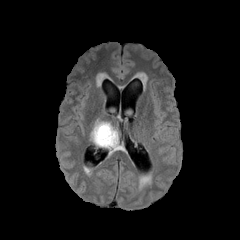
FLAIR MR image.
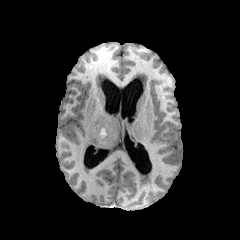
T1-weighted MR.
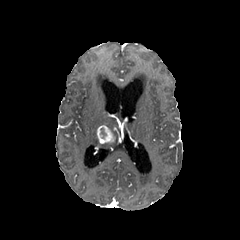
Post-contrast T1-weighted MR image.
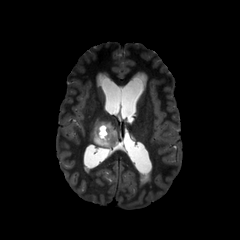
T2-weighted MR of the same slice.
Enhancing tumor — [96, 124, 112, 144].
Edema — [89, 119, 117, 158].
Non-enhancing tumor core — [103, 134, 116, 144], [99, 126, 107, 139].